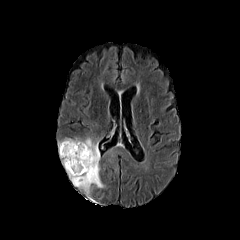
FLAIR MR.
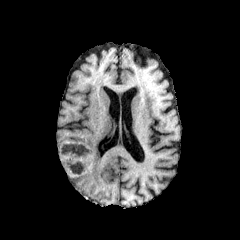
Same slice, T1-weighted MRI.
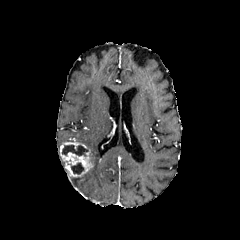
Post-contrast T1-weighted MRI.
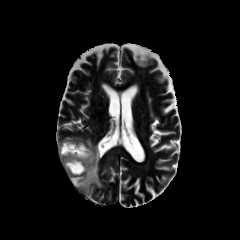
T2-weighted MRI of the same slice.
Brain.
{
  "non-enhancing_tumor_core": [
    "61 145 88 156",
    "65 160 85 174"
  ],
  "enhancing_tumor": [
    "59 141 93 171",
    "65 162 85 176"
  ],
  "edema": [
    "71 137 105 195"
  ]
}